240x240 px | Brain
FLAIR MR.
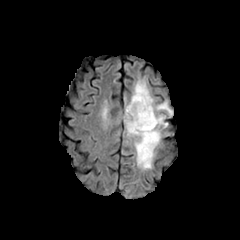
T1-weighted MRI.
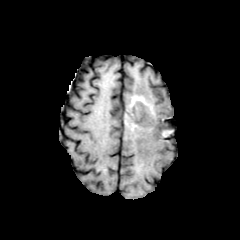
Post-contrast T1-weighted MR.
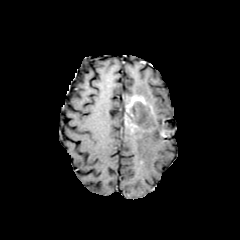
T2-weighted MR.
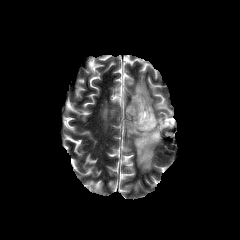
<segmentation>
  <enhancing_tumor>box=[127, 96, 145, 113]</enhancing_tumor>
  <non-enhancing_tumor_core>box=[124, 101, 153, 132]</non-enhancing_tumor_core>
  <edema>box=[124, 78, 172, 170]</edema>
</segmentation>